Slice index 119 | CT | Abdomen | 512x512 px

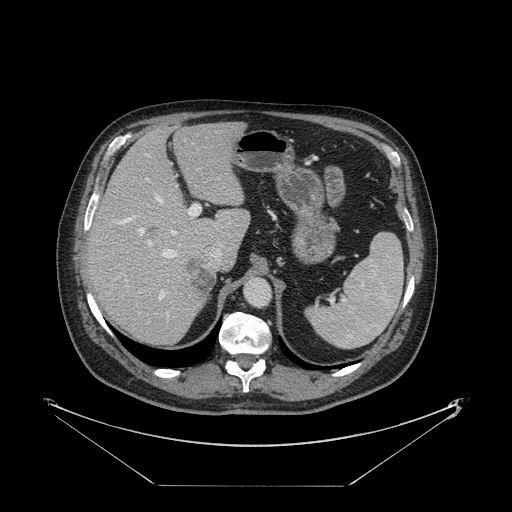
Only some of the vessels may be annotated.
{
  "liver_tumor": [
    "box=[185, 256, 214, 300]"
  ],
  "hepatic_vessel": [
    "box=[172, 231, 174, 233]",
    "box=[145, 179, 147, 180]",
    "box=[166, 312, 167, 313]",
    "box=[188, 203, 200, 216]",
    "box=[147, 240, 150, 244]",
    "box=[158, 293, 163, 299]",
    "box=[174, 175, 176, 176]",
    "box=[138, 228, 144, 233]"
  ]
}